240x240 px. Slice index 84. Head.
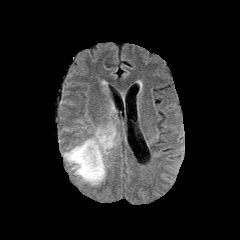
FLAIR MRI.
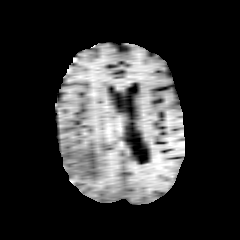
Same slice, T1-weighted MR image.
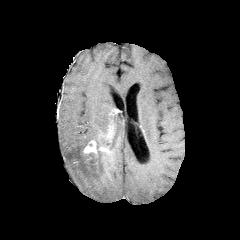
Same slice, post-contrast T1-weighted MR.
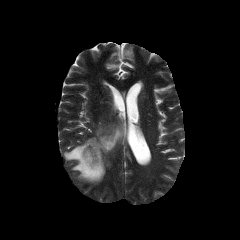
T2-weighted magnetic resonance.
{"enhancing_tumor": ["[83, 140, 109, 154]", "[107, 128, 113, 138]"], "edema": ["[64, 127, 109, 185]", "[110, 125, 119, 150]"], "non-enhancing_tumor_core": ["[83, 153, 97, 167]"]}